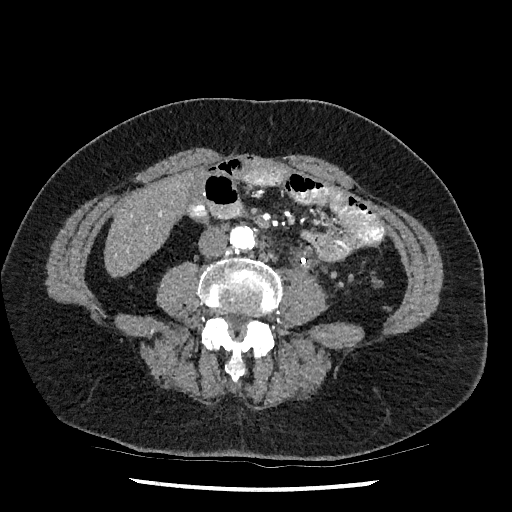
CT scan slice.
The liver appears at (105, 174, 192, 275).